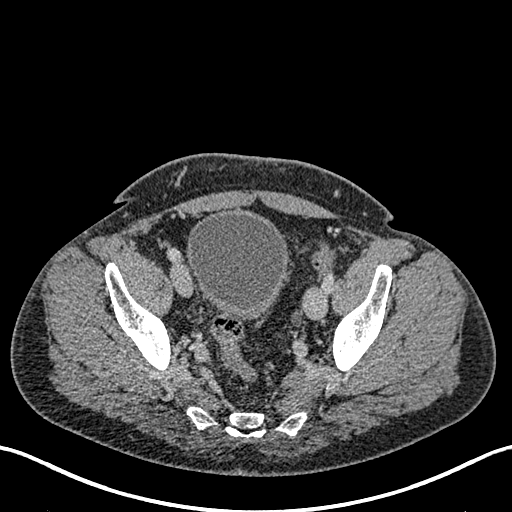

Computed tomography
<segmentation>
  <urinary_bladder>bbox=[187, 212, 289, 321]</urinary_bladder>
</segmentation>